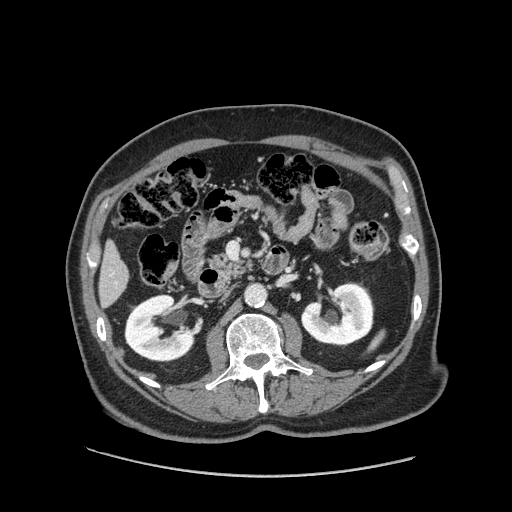
CT slice; 512x512
The pancreas is at {"x1": 211, "y1": 255, "x2": 243, "y2": 274}.